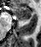
MRI slice. Medial temporal lobe. {
  "anterior_hippocampus": [
    "region(12, 5, 30, 19)"
  ],
  "posterior_hippocampus": [
    "region(20, 20, 26, 20)"
  ]
}